Liver | CT image

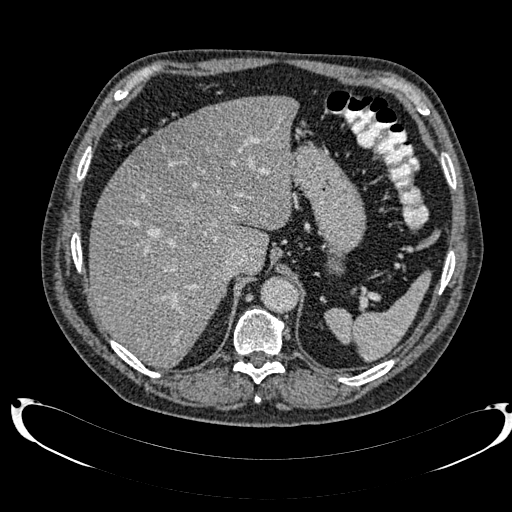 Findings:
* hepatic lesion: [134,101,253,208]
* liver: [146,126,168,140], [90,96,298,368]